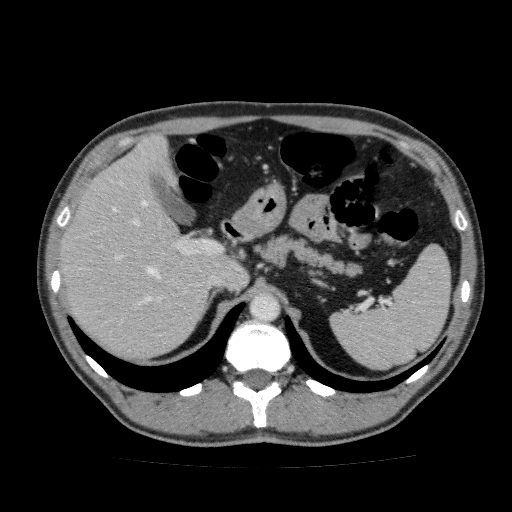 CT slice
Liver — <bbox>58, 133, 249, 359</bbox>.